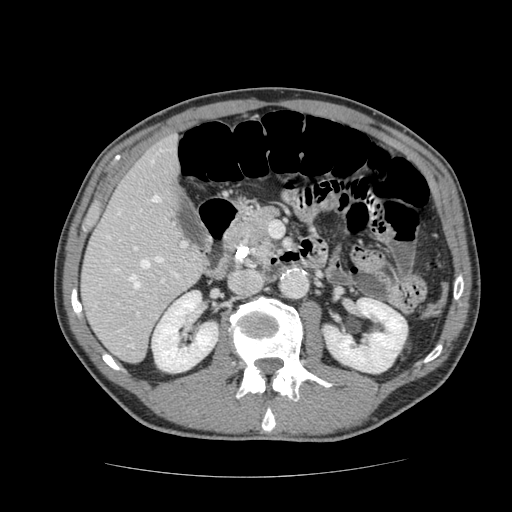 Abdomen | CT image

Pancreas: bounding box bbox(224, 205, 282, 270).
Pancreatic tumor: bounding box bbox(244, 209, 271, 238).